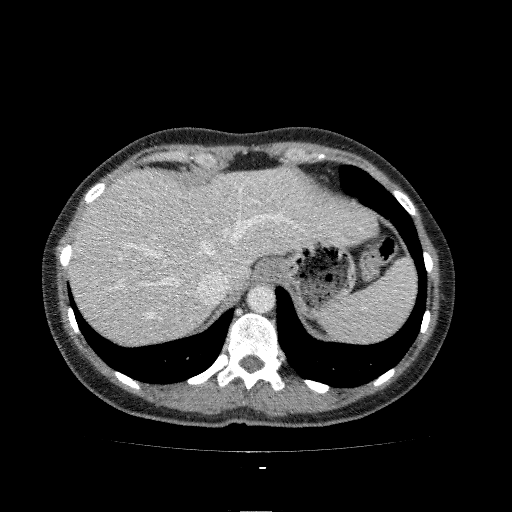 CT slice; Abdomen

Liver = box=[69, 167, 376, 344].